Slice 449/836 | CT image 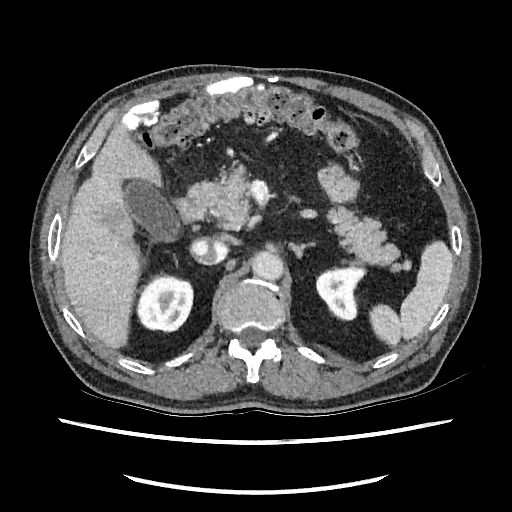
Liver — left=63, top=124, right=159, bottom=347.
Kidney — left=136, top=275, right=193, bottom=331; left=316, top=267, right=363, bottom=320.
Focal liver lesion — left=99, top=209, right=123, bottom=231; left=126, top=238, right=138, bottom=257.